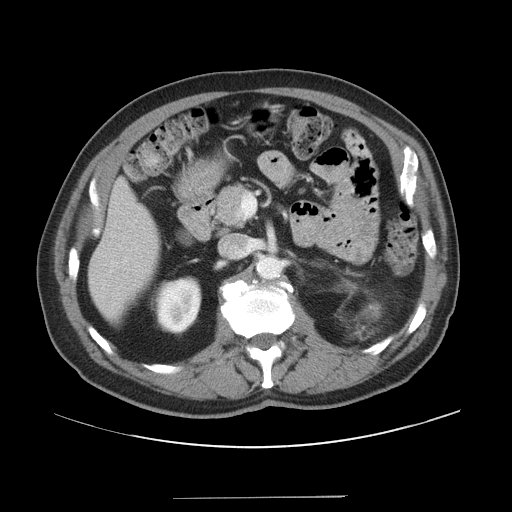

Computed tomography

The pancreas lies within box=[215, 183, 247, 226].